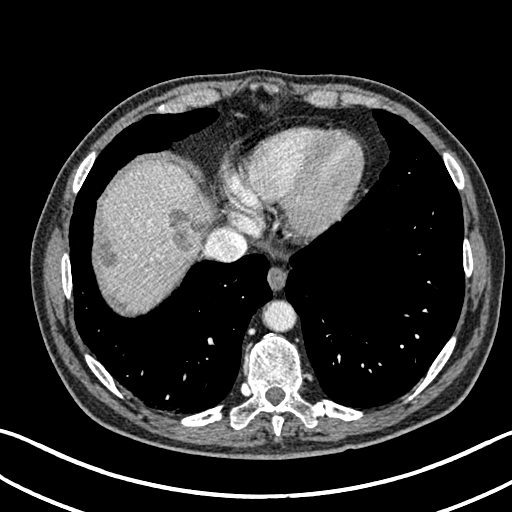 CT image, Image size 512x512
<segmentation>
  <focal_liver_lesion>169:210:189:249, 98:240:117:265</focal_liver_lesion>
  <liver>96:161:210:307</liver>
</segmentation>